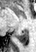 MRI slice. 36x52.
Posterior hippocampus at [16, 28, 28, 43].